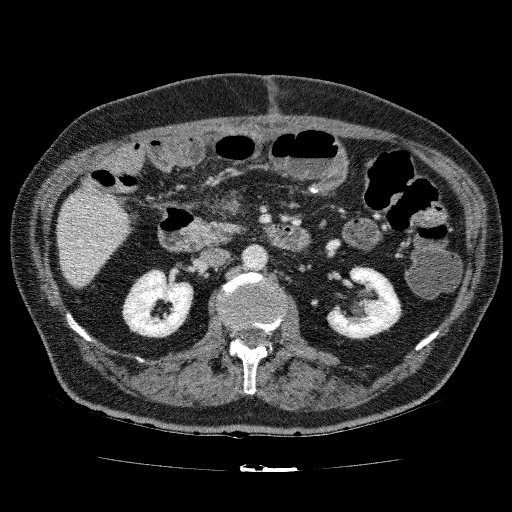

Computed tomography
Liver lesion = [59,245,67,253].
Liver = [57,179,132,288].
Kidney = [123,270,192,336], [327,267,400,338].